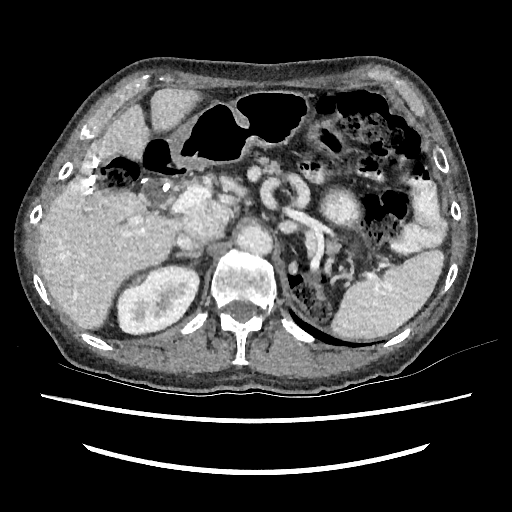 Image size 512x512 | Computed tomography
The kidney is at x1=118 y1=267 x2=198 y2=333. 3 liver regions are bounded by x1=153 y1=89 x2=197 y2=130, x1=39 y1=183 x2=181 y2=328, x1=91 y1=106 x2=148 y2=158.